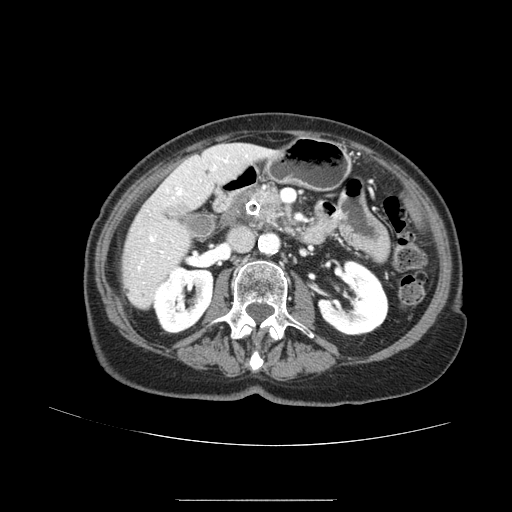
CT image
The pancreas is located at [253, 187, 283, 219]. The pancreatic tumor appears at [261, 202, 274, 216].